Abdomen; 512x512; Slice index 177; CT slice
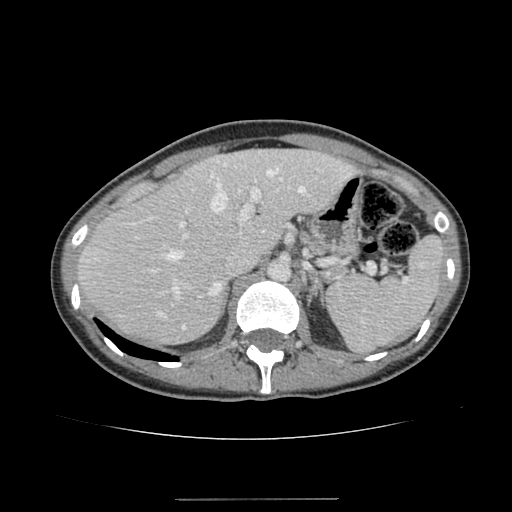

Liver = (left=79, top=149, right=358, bottom=345).